Medial temporal lobe, Image width 34 mm, MR image
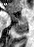 The anterior hippocampus is at region(8, 13, 26, 21). The posterior hippocampus is bounded by region(14, 22, 27, 34).